CT scan slice. Slice index 379.
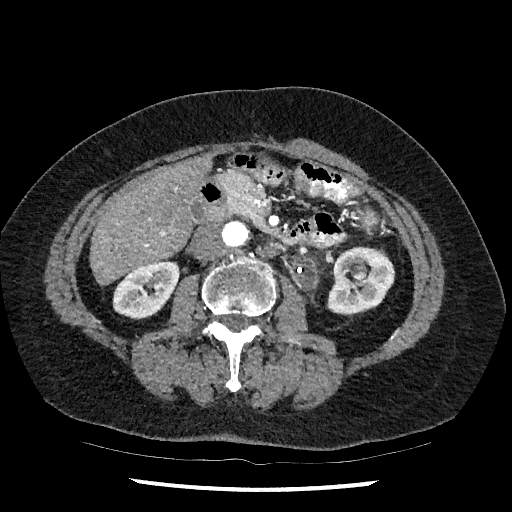

The liver appears at region(90, 153, 212, 285). 2 kidney regions are bounded by region(113, 262, 178, 317); region(328, 247, 394, 313).